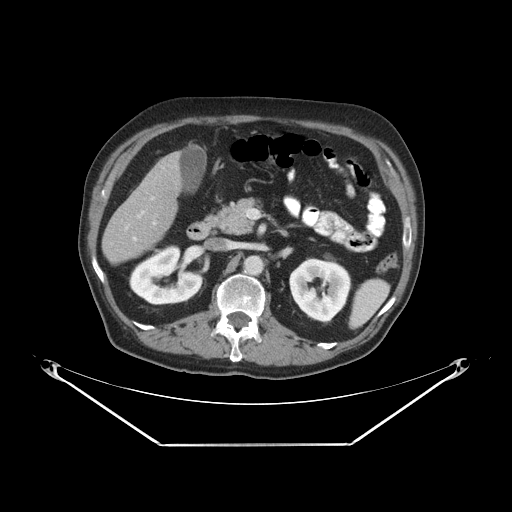

CT. 512x512 px. Abdomen.
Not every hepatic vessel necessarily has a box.
Segmented structures:
* hepatic vessel: [x1=133, y1=237, x2=136, y2=240], [x1=155, y1=177, x2=156, y2=178], [x1=153, y1=197, x2=154, y2=198], [x1=137, y1=210, x2=144, y2=218], [x1=124, y1=224, x2=129, y2=229], [x1=160, y1=160, x2=176, y2=168], [x1=153, y1=222, x2=156, y2=225]